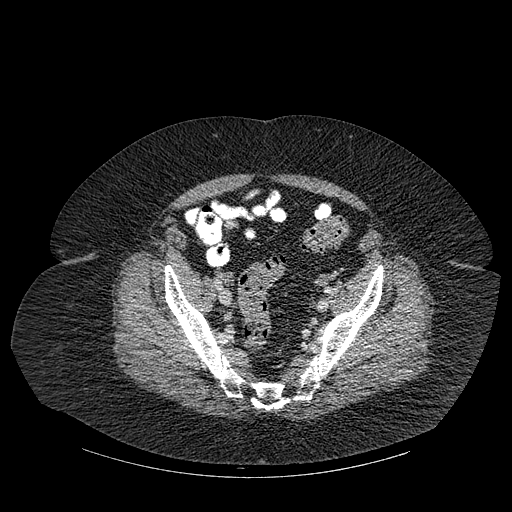

CT image
bone:
  - <box>293,265,383,400</box>
  - <box>251,382,290,409</box>
  - <box>164,265,244,397</box>
  - <box>220,247,229,262</box>